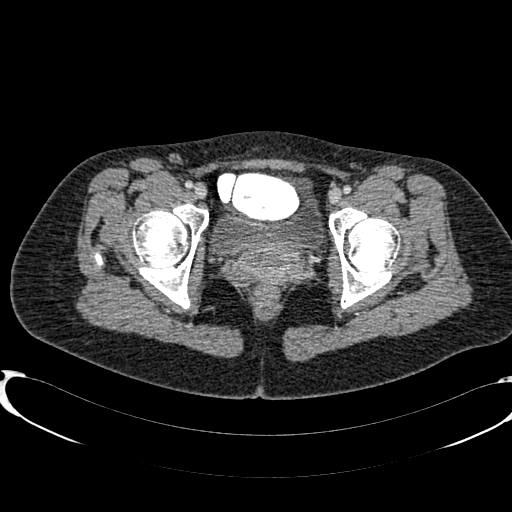
Pelvis. CT slice. • urinary bladder: 219, 197, 321, 254